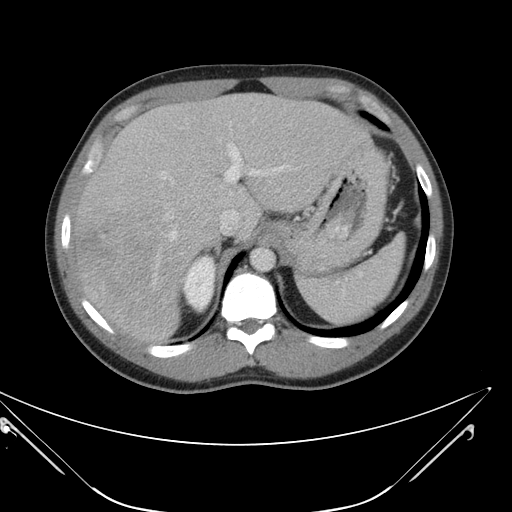

CT slice
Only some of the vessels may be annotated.
9 hepatic vessel regions appear at 166 213 168 217, 225 144 241 181, 249 165 290 174, 167 231 176 240, 170 178 174 182, 230 122 231 124, 161 171 165 178, 220 209 239 233, 180 128 182 129. The liver tumor appears at 76 206 169 303.